CT scan slice. Field of view 386x386 mm.

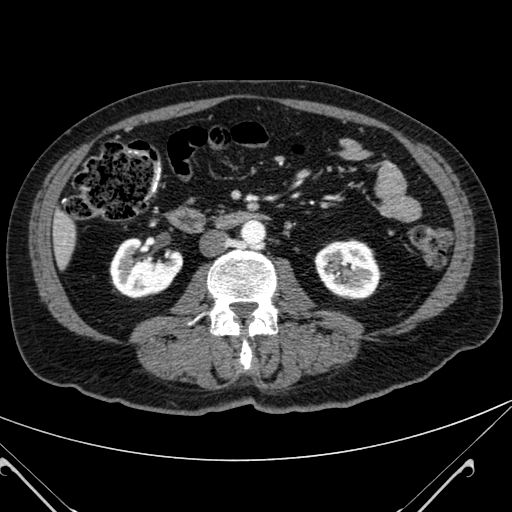
2 kidney regions are bounded by 316,241,378,297; 111,238,181,296. The liver appears at 52,212,75,263.